Head.
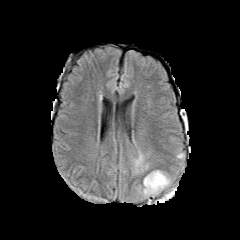
FLAIR MR.
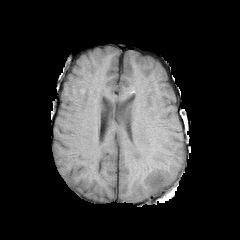
T1-weighted MRI of the same slice.
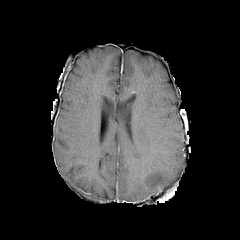
Post-contrast T1-weighted magnetic resonance of the same slice.
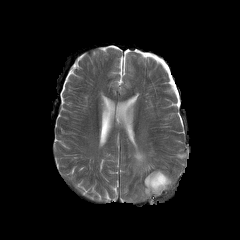
Same slice, T2-weighted MR image.
Edema = [142, 170, 171, 197], [135, 152, 143, 167].